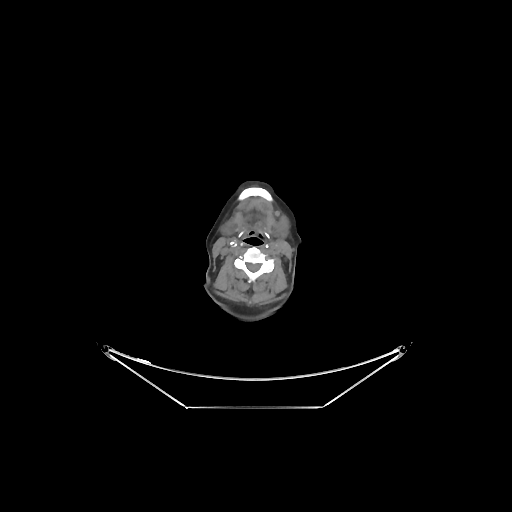

CT slice, Image size 512x512
Bone — (239, 188, 272, 201), (234, 247, 274, 282).